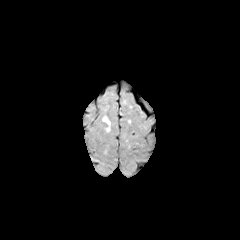
FLAIR MR image.
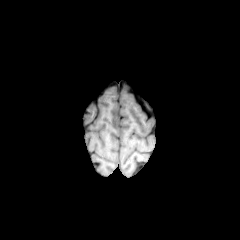
T1-weighted magnetic resonance.
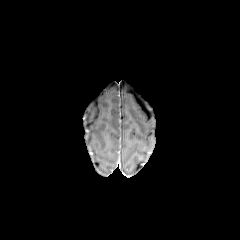
Post-contrast T1-weighted MR.
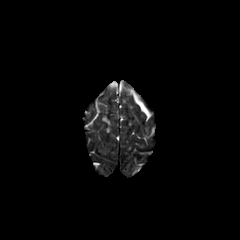
T2-weighted MR.
Head.
Annotated regions:
- edema: region(102, 116, 110, 125)